Slice index 100
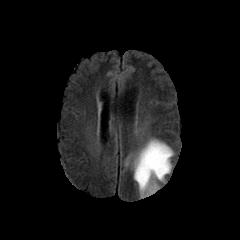
FLAIR MR image.
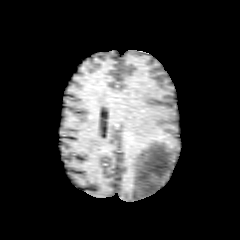
T1-weighted MR.
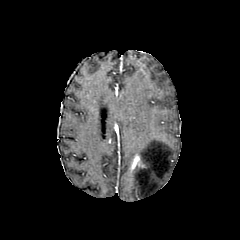
Post-contrast T1-weighted MRI.
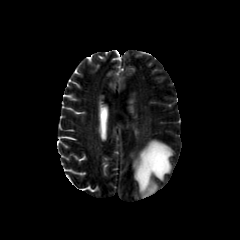
Same slice, T2-weighted MR.
enhancing_tumor:
  - 132:155:146:168
edema:
  - 134:139:173:197